Slice 13/20.
T2-weighted MRI.
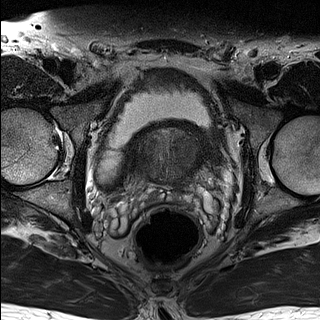
ADC magnetic resonance.
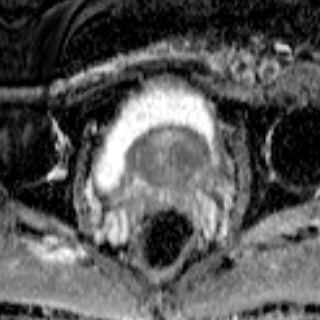
The prostate transition zone is located at 134, 124, 199, 186.